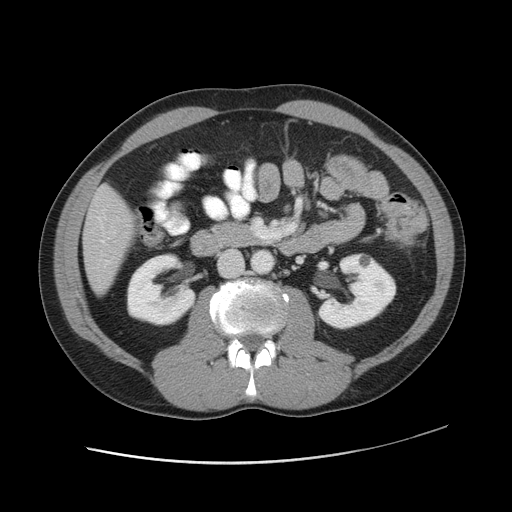

CT scan slice
Colon tumor: [x1=382, y1=200, x2=426, y2=243].